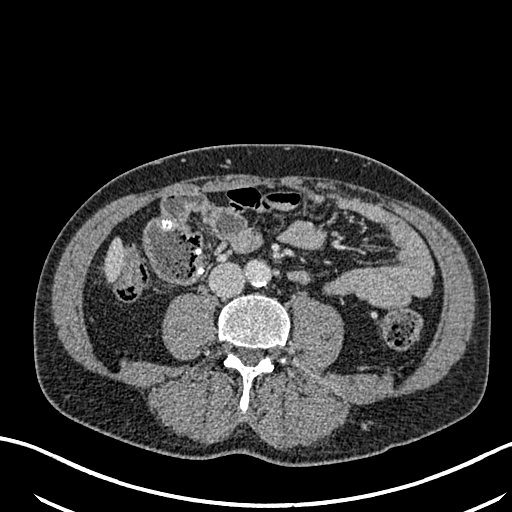 Computed tomography, 512x512
The liver lies within <box>105,238,122,278</box>.